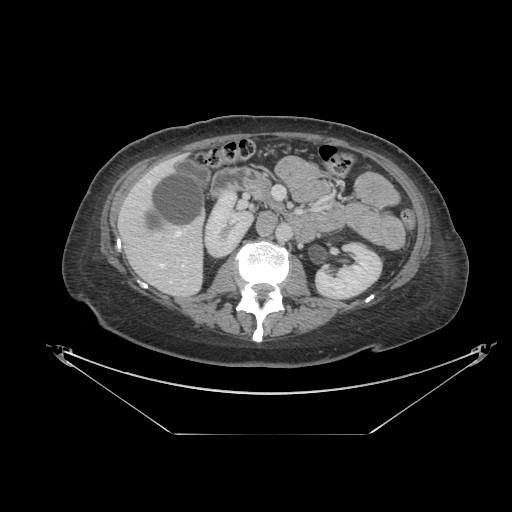

Computed tomography
{"pancreas": ["l=252, t=180, r=283, b=211"]}